Slice index 73, Image width 314 mm, Abdomen, Computed tomography 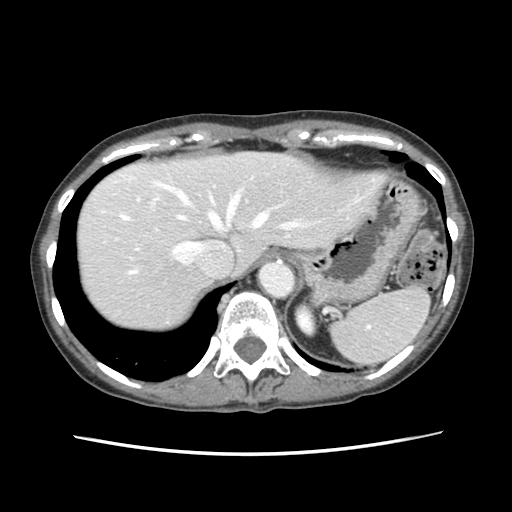
The spleen is at 328, 288, 429, 364.